240x240 px | Head
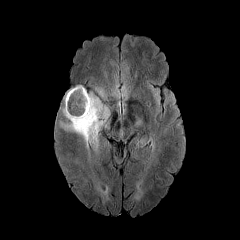
FLAIR MR image.
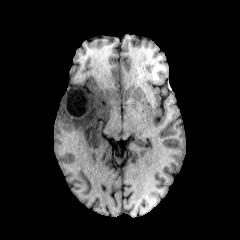
T1-weighted MR.
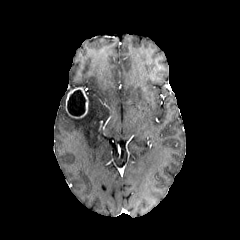
Same slice, post-contrast T1-weighted MRI.
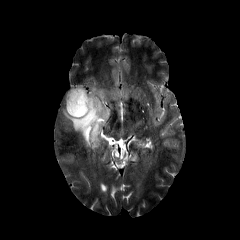
T2-weighted magnetic resonance.
{"non-enhancing_tumor_core": ["[x1=67, y1=89, x2=86, y2=115]"], "edema": ["[x1=60, y1=92, x2=110, y2=153]", "[x1=94, y1=87, x2=105, y2=100]"], "enhancing_tumor": ["[x1=65, y1=87, x2=88, y2=118]"]}